CT scan slice
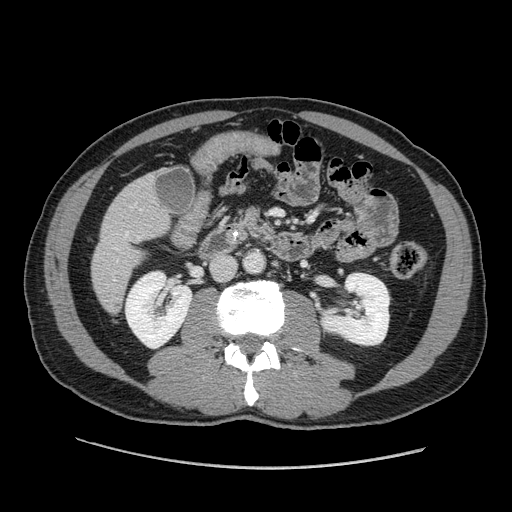 Segmented structures:
* pancreas: region(232, 206, 276, 244)